Image size 512x512, CT scan slice 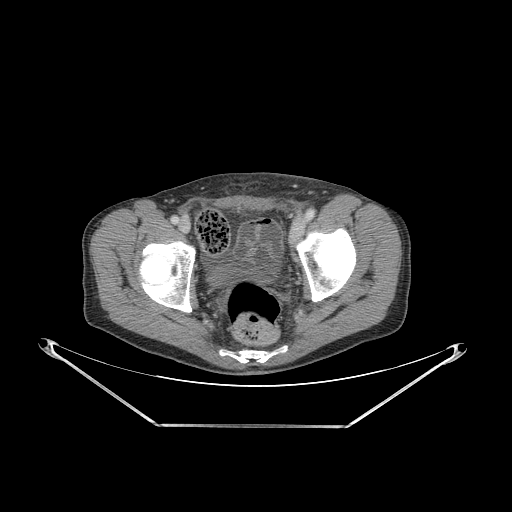

Segmented structures:
* bone: (left=219, top=346, right=287, bottom=363), (left=296, top=228, right=355, bottom=301), (left=138, top=241, right=195, bottom=312)